Slice 340 of 836. Liver. Computed tomography.
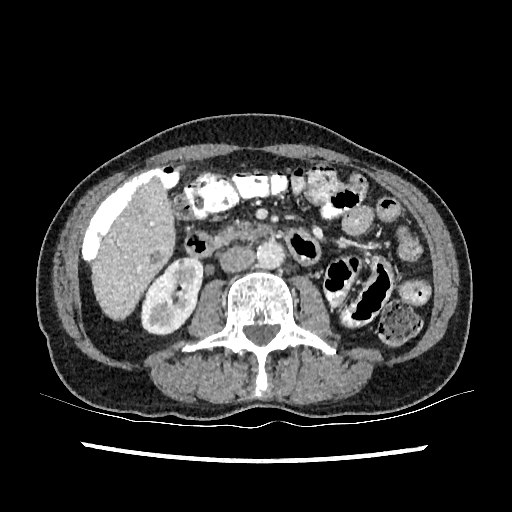 Kidney: bounding box {"x1": 142, "y1": 259, "x2": 202, "y2": 333}.
Liver: bounding box {"x1": 92, "y1": 176, "x2": 173, "y2": 319}.
Hepatic lesion: bounding box {"x1": 149, "y1": 251, "x2": 160, "y2": 263}.